CT scan slice. Slice 203 of 427.
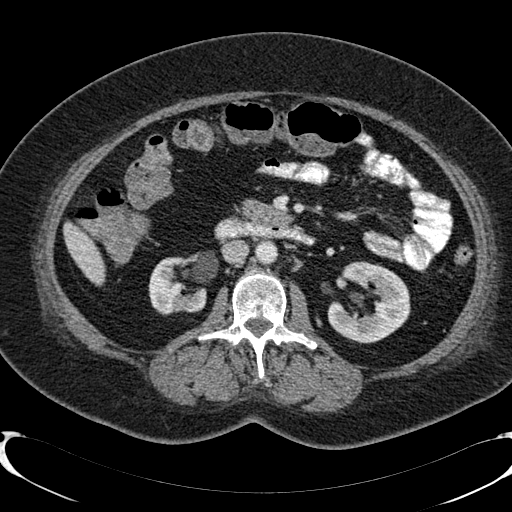
Liver — <bbox>64, 225, 103, 282</bbox>.
Kidney — <bbox>149, 258, 205, 313</bbox>, <bbox>337, 278, 345, 287</bbox>, <bbox>328, 262, 409, 342</bbox>.